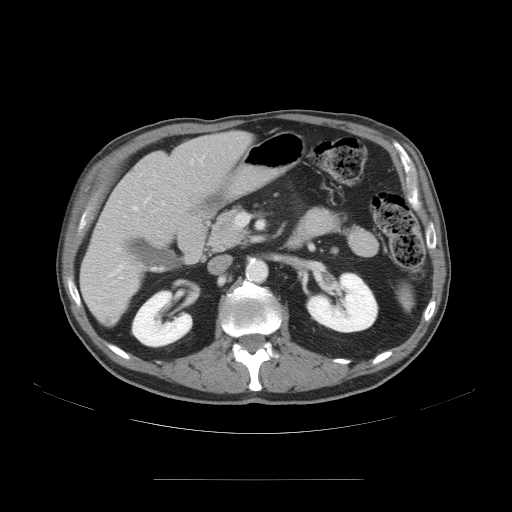
Computed tomography.
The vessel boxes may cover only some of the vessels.
hepatic_vessel:
  - left=235, top=215, right=240, bottom=226
  - left=145, top=198, right=148, bottom=202
  - left=132, top=206, right=138, bottom=210
  - left=108, top=264, right=123, bottom=276